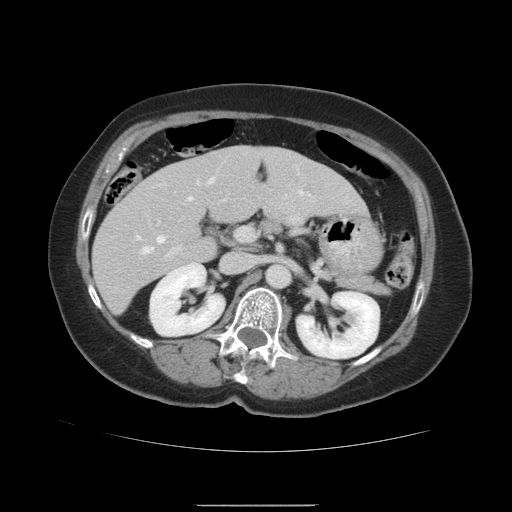

Liver | 512x512 px | CT scan slice
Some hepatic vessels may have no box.
Hepatic vessel: bounding box [x1=165, y1=244, x2=182, y2=259], [x1=223, y1=197, x2=227, y2=200], [x1=288, y1=216, x2=302, y2=223], [x1=158, y1=221, x2=160, y2=224], [x1=197, y1=181, x2=199, y2=184], [x1=136, y1=235, x2=141, y2=240], [x1=188, y1=197, x2=192, y2=200], [x1=236, y1=227, x2=254, y2=240], [x1=158, y1=235, x2=165, y2=243], [x1=300, y1=190, x2=314, y2=201], [x1=142, y1=246, x2=154, y2=253], [x1=180, y1=218, x2=182, y2=220], [x1=209, y1=178, x2=214, y2=184].